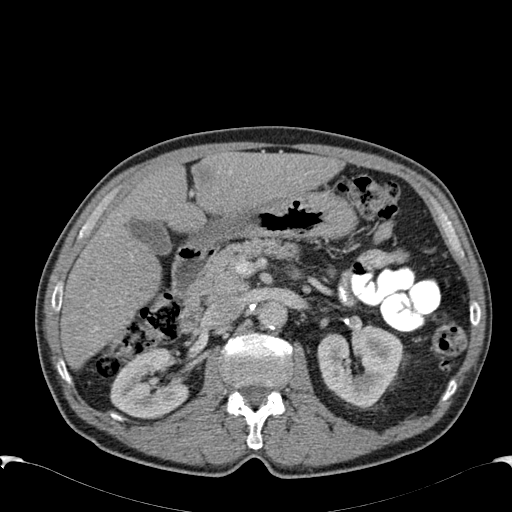

CT image | Abdomen
2 kidney regions are bounded by region(318, 326, 402, 407); region(111, 349, 188, 417). 2 liver regions are located at region(60, 163, 204, 370); region(191, 153, 343, 216). The focal liver lesion is bounded by region(196, 165, 215, 185).